Computed tomography | Slice index 471

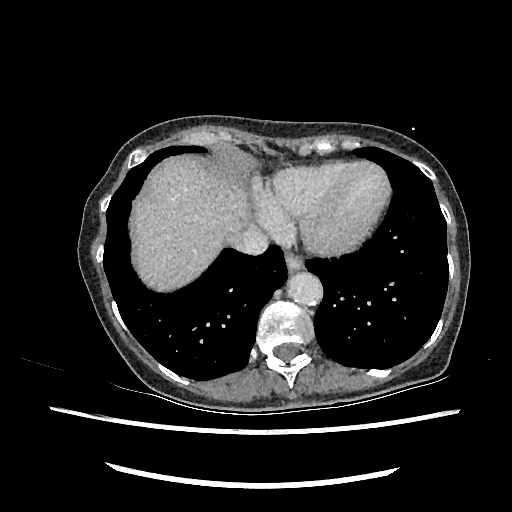
liver:
  - 135, 160, 249, 289